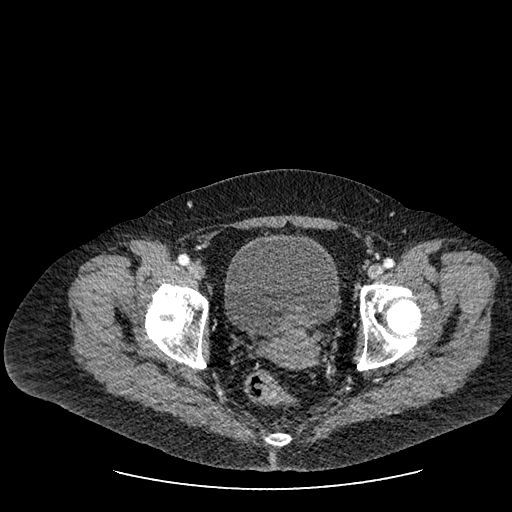
CT image | Lower abdomen
{
  "urinary_bladder": [
    "[225, 232, 338, 337]"
  ]
}